FLAIR MR.
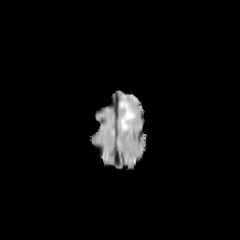
T1-weighted MR.
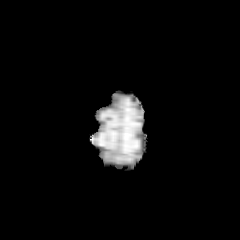
Post-contrast T1-weighted MRI.
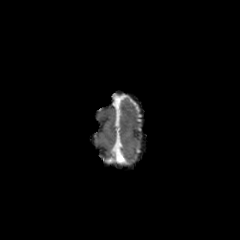
T2-weighted MR image.
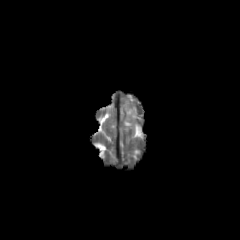
Edema: (120,101,134,129).